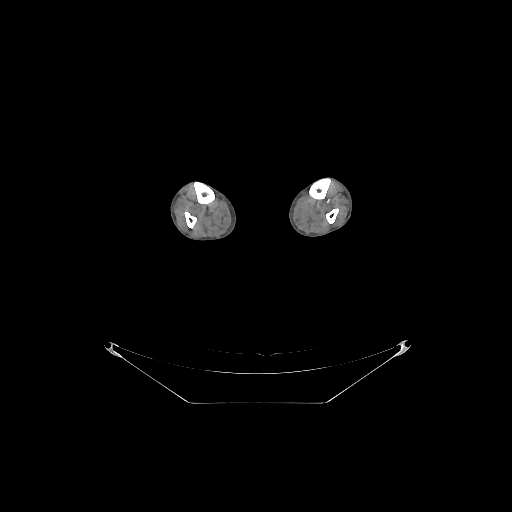

CT slice.

{
  "bone": [
    "<box>309,178,330,199</box>",
    "<box>326,208,338,223</box>",
    "<box>194,182,214,204</box>",
    "<box>184,212,196,228</box>"
  ]
}